Slice 310/841; Image size 512x512; CT slice

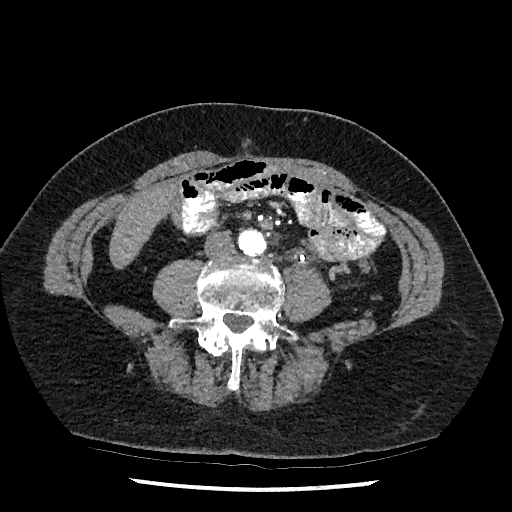

Liver — rect(109, 182, 172, 267).